Field of view 380 mm wide, 0.70 mm slice spacing, Slice 569/871, Image size 512x512, CT slice

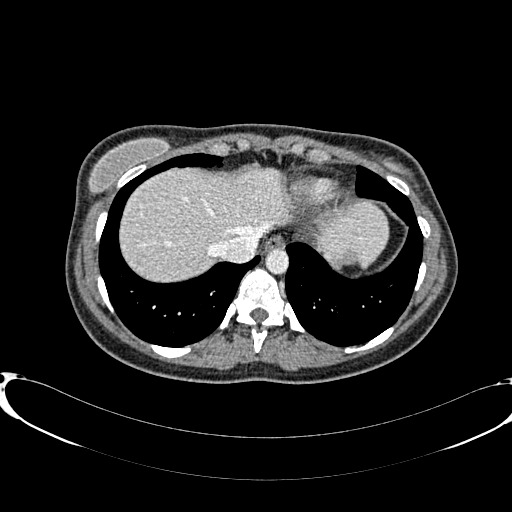 Liver at 120, 168, 289, 280; 319, 203, 387, 264.